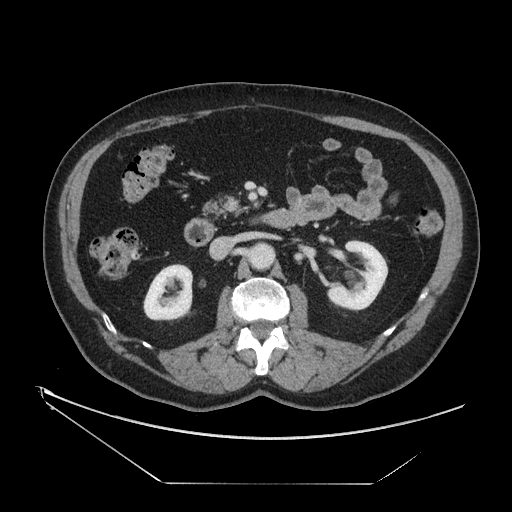
CT slice; Abdomen

pancreas: bbox(203, 193, 244, 218) | pancreatic tumor: bbox(229, 198, 237, 212)